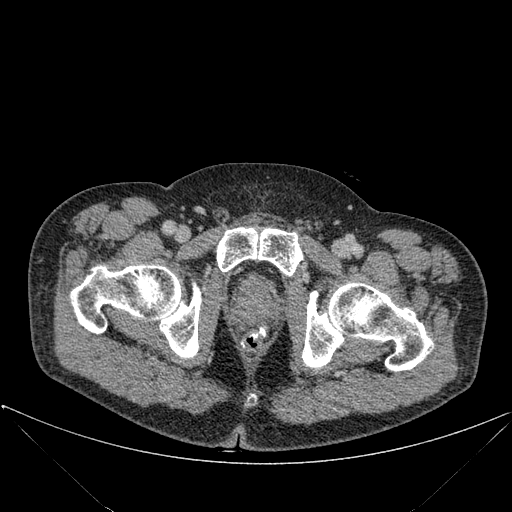
CT image, Image size 512x512
bone:
  - <bbox>217, 227, 302, 275</bbox>
  - <bbox>70, 265, 200, 357</bbox>
  - <bbox>302, 283, 432, 371</bbox>